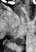 Magnetic resonance | 36x52
The posterior hippocampus is bounded by region(13, 37, 24, 45).